CT slice; Lower abdomen 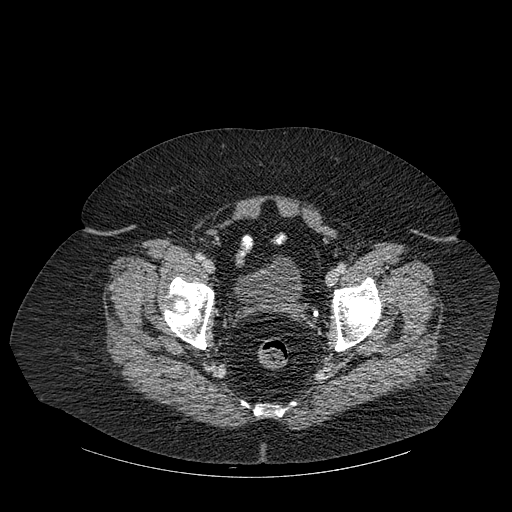

bone:
  - box=[253, 404, 284, 416]
  - box=[332, 277, 381, 351]
  - box=[164, 277, 213, 349]
urinary_bladder:
  - box=[234, 255, 302, 316]